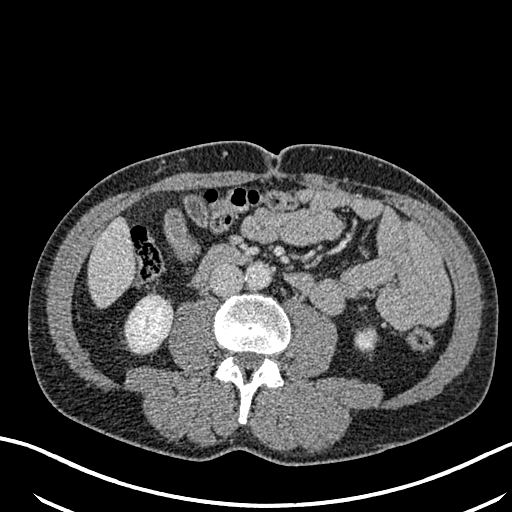 CT

liver: (89,218,134,307) | kidney: (357,334,372,347), (126,296,172,352)